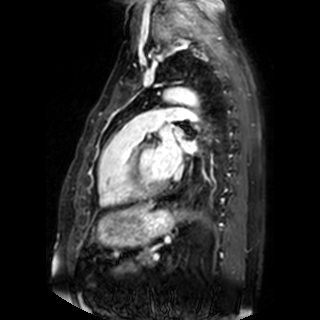
MR image; 320x320 px
left_atrium:
  - 183, 141, 194, 151
  - 174, 127, 182, 135
  - 156, 137, 181, 176